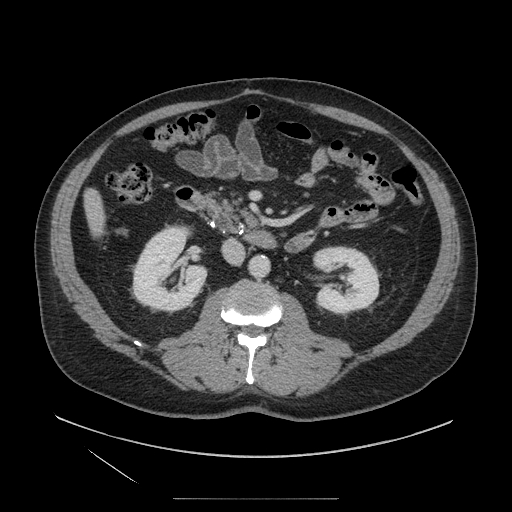
CT slice
Pancreas: 199 190 245 234.